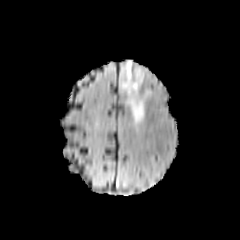
FLAIR MR.
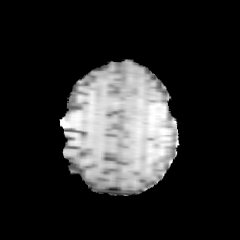
T1-weighted magnetic resonance.
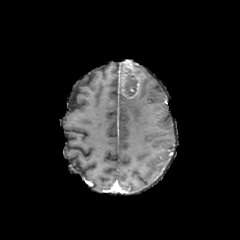
Post-contrast T1-weighted MR of the same slice.
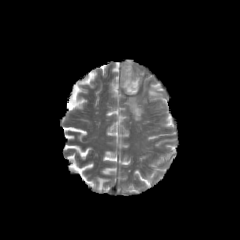
Same slice, T2-weighted MRI.
Brain.
The non-enhancing tumor core is at 123,75,137,97. The enhancing tumor is at 121,60,140,97. The edema appears at 126,88,144,122.